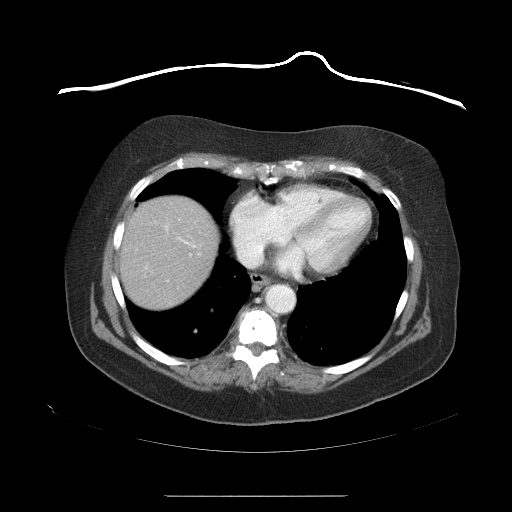 512x512 px. CT.

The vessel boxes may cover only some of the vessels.
hepatic_vessel:
  - x1=198 y1=253 x2=200 y2=254
  - x1=164 y1=225 x2=167 y2=231
  - x1=189 y1=254 x2=190 y2=256
  - x1=145 y1=266 x2=146 y2=268
  - x1=181 y1=240 x2=194 y2=247